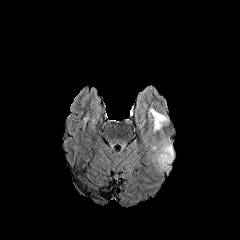
FLAIR MR.
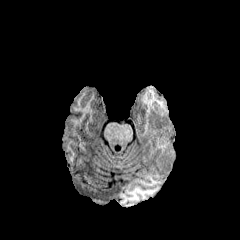
T1-weighted MR.
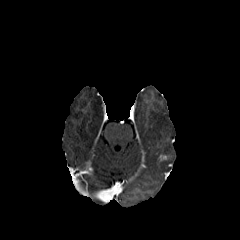
Post-contrast T1-weighted MR image.
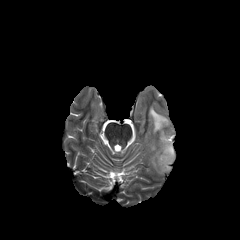
T2-weighted MRI.
Image size 240x240
edema: left=148, top=106, right=169, bottom=134; left=149, top=132, right=175, bottom=172 | enhancing tumor: left=158, top=154, right=169, bottom=162